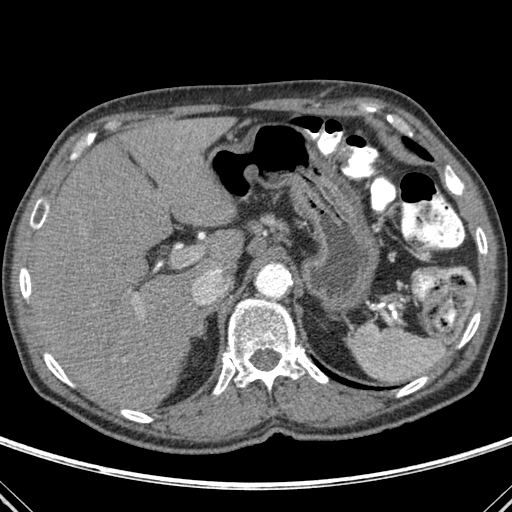

CT scan slice. • bone: <box>445,166,463,194</box>, <box>459,312,480,347</box>, <box>44,353,72,386</box>, <box>121,411,152,422</box>, <box>397,376,427,396</box>, <box>30,199,46,228</box>, <box>476,227,487,254</box>, <box>19,268,31,298</box>, <box>213,299,328,394</box>
• lung: <box>402,137,432,160</box>, <box>314,360,380,389</box>
• liver: <box>211,230,244,268</box>, <box>28,116,236,410</box>